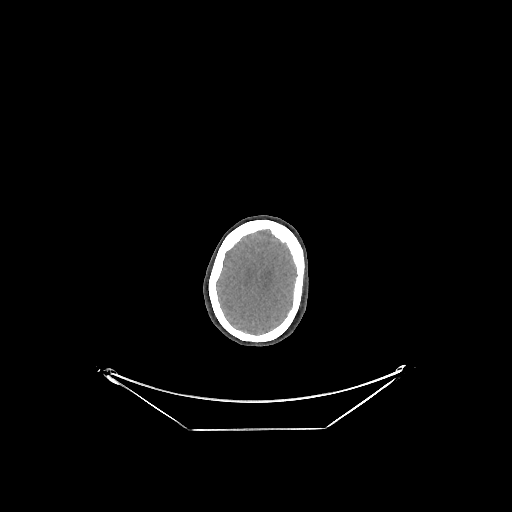 Brain; CT
Annotated regions:
- brain: <box>216,229,297,335</box>